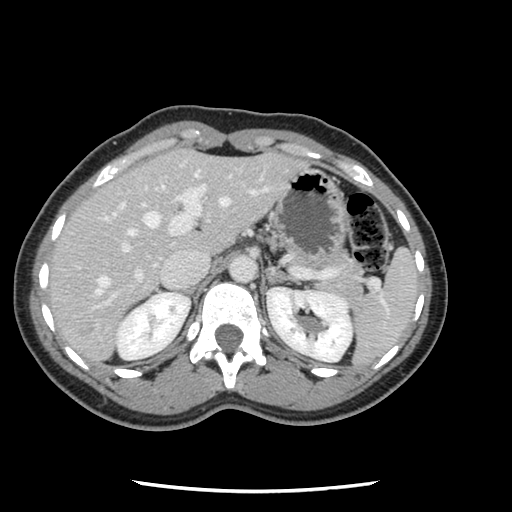 CT
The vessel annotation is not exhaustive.
hepatic_vessel:
  - [x1=119, y1=202, x2=124, y2=207]
  - [x1=103, y1=218, x2=108, y2=218]
  - [x1=128, y1=229, x2=135, y2=234]
  - [x1=169, y1=185, x2=205, y2=234]
  - [x1=144, y1=211, x2=158, y2=226]
  - [x1=194, y1=170, x2=197, y2=175]
  - [x1=112, y1=212, x2=115, y2=216]
  - [x1=95, y1=276, x2=108, y2=293]
  - [x1=219, y1=197, x2=228, y2=205]
  - [x1=135, y1=270, x2=141, y2=278]
  - [x1=122, y1=243, x2=128, y2=250]
  - [x1=249, y1=189, x2=256, y2=193]
  - [x1=265, y1=187, x2=267, y2=188]
liver_tumor:
  - [x1=73, y1=326, x2=90, y2=334]